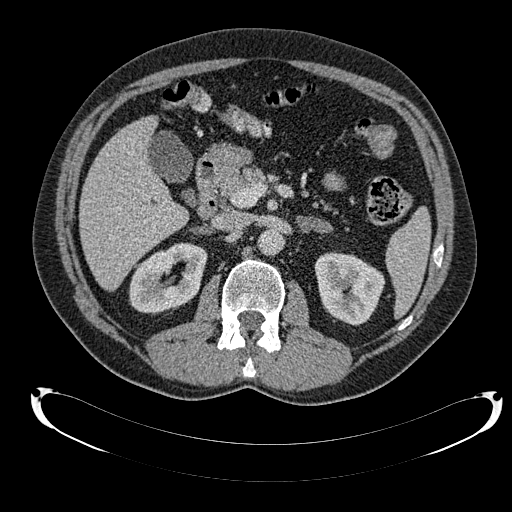 Liver, 512x512 px, CT slice
Annotated regions:
- kidney: x1=130 y1=243 x2=206 y2=312, x1=315 y1=253 x2=384 y2=324
- liver: x1=79 y1=118 x2=187 y2=290